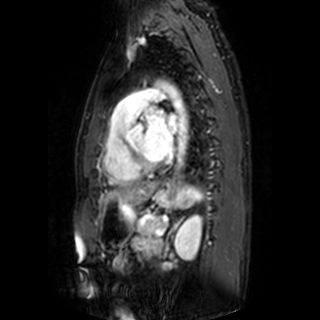

Cardiac, 320x320 px, MRI
{
  "left_atrium": [
    "(left=142, top=108, right=177, bottom=160)"
  ]
}